CT slice, Image width 472 mm, Slice 477/845 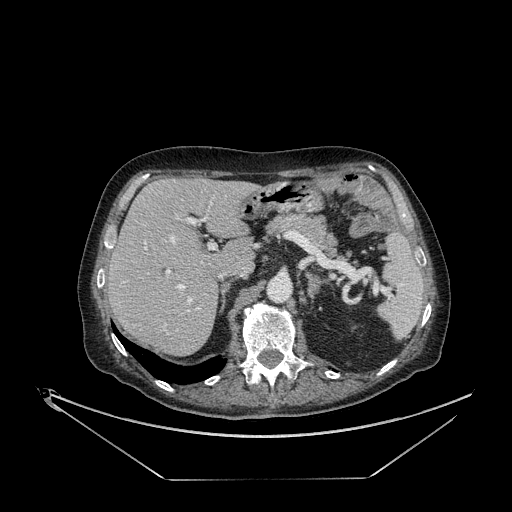

liver:
  - (left=108, top=179, right=260, bottom=355)